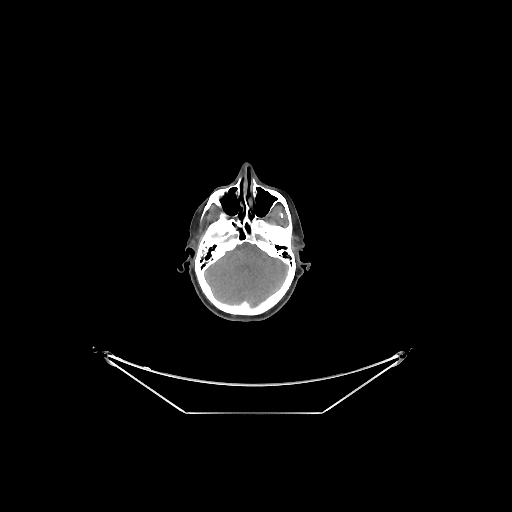

Head | 512x512 | CT scan slice

<segmentation>
  <brain>(x1=204, y1=242, x2=287, y2=307)</brain>
</segmentation>